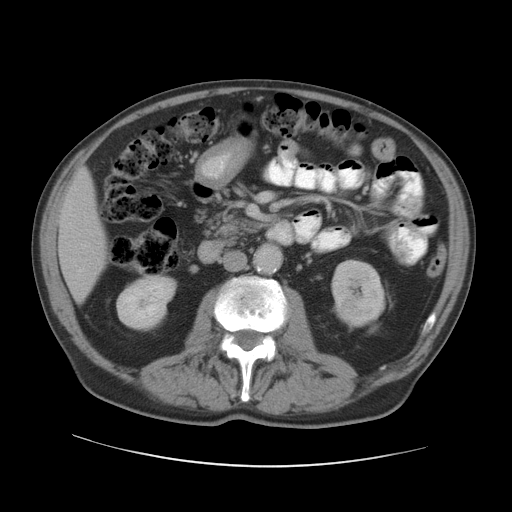 CT scan slice. Liver.

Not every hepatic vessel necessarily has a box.
<segmentation>
  <hepatic_vessel>(left=78, top=269, right=82, bottom=271), (left=62, top=223, right=70, bottom=226), (left=81, top=244, right=88, bottom=247)</hepatic_vessel>
</segmentation>